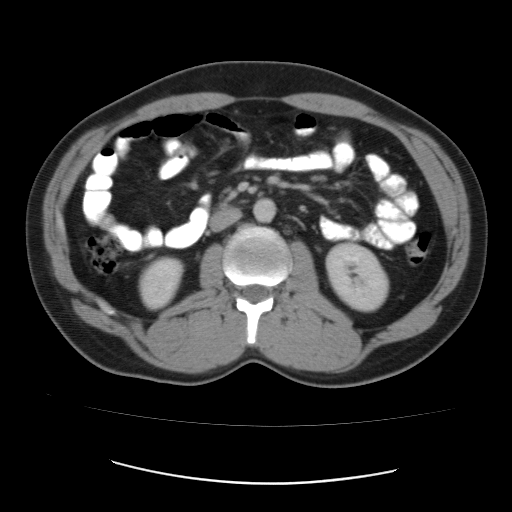 CT image
<segmentation>
  <colon_tumor>411:242:425:257</colon_tumor>
</segmentation>